CT scan slice
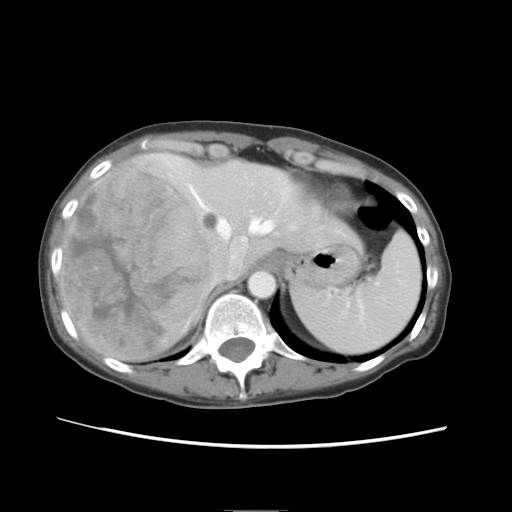

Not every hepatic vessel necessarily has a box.
Segmented structures:
- hepatic vessel: x1=250 y1=219 x2=271 y2=232, x1=190 y1=186 x2=205 y2=207, x1=231 y1=236 x2=245 y2=278, x1=218 y1=220 x2=229 y2=237
- liver tumor: x1=60 y1=164 x2=215 y2=358